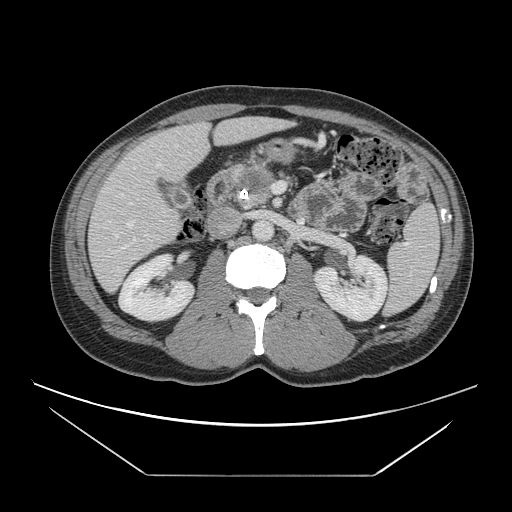

Abdomen. CT image. 512x512 px.
pancreatic tumor: (x1=241, y1=169, x2=262, y2=192) | pancreas: (x1=234, y1=168, x2=273, y2=206)